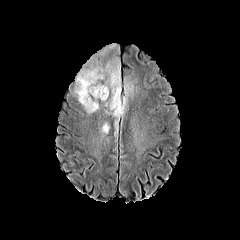
FLAIR MRI.
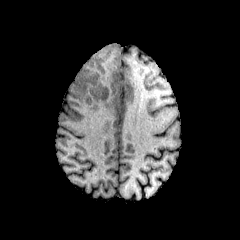
Same slice, T1-weighted MR.
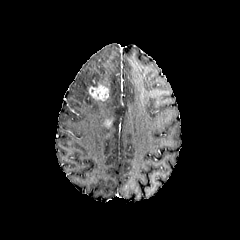
Post-contrast T1-weighted MR image.
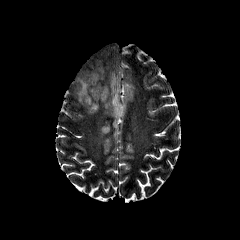
T2-weighted magnetic resonance.
<segmentation>
  <enhancing_tumor>box(89, 83, 108, 101)</enhancing_tumor>
  <edema>box(105, 59, 133, 141); box(101, 123, 109, 133); box(74, 66, 105, 112)</edema>
</segmentation>